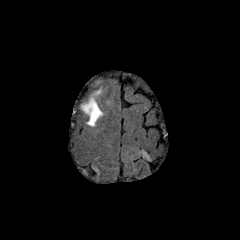
FLAIR MR image.
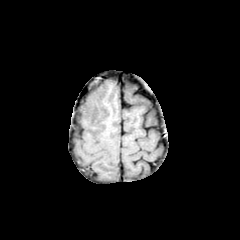
Same slice, T1-weighted MRI.
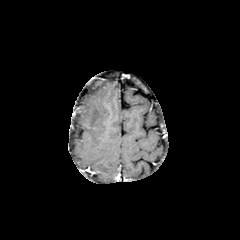
Post-contrast T1-weighted magnetic resonance.
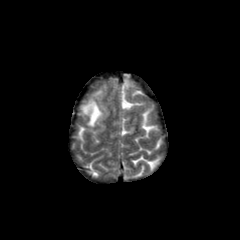
T2-weighted MR image of the same slice.
The edema is bounded by [x1=82, y1=90, x2=103, y2=126].